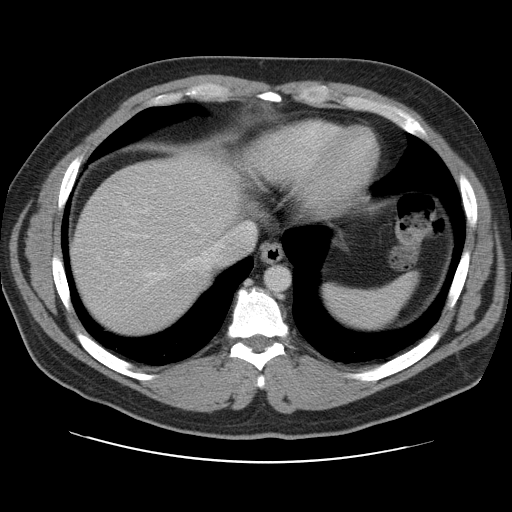
Image size 512x512, Computed tomography, Abdomen
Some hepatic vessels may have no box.
Hepatic vessel = l=169, t=186, r=171, b=187; l=187, t=260, r=190, b=261; l=124, t=250, r=129, b=255; l=225, t=215, r=231, b=217; l=184, t=264, r=187, b=267; l=205, t=257, r=212, b=261; l=204, t=253, r=206, b=254; l=193, t=257, r=199, b=261; l=147, t=269, r=166, b=282.